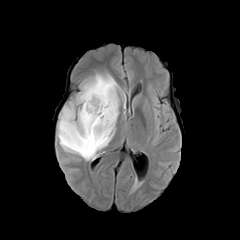
FLAIR magnetic resonance.
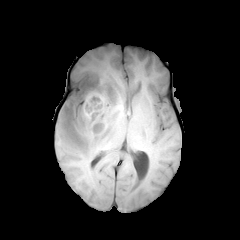
T1-weighted MR of the same slice.
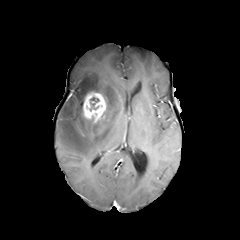
Post-contrast T1-weighted MR.
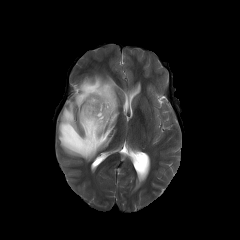
T2-weighted MR.
Head; 240x240 px
Non-enhancing tumor core = region(89, 96, 99, 111).
Edema = region(55, 73, 126, 161).
Enhancing tumor = region(83, 93, 105, 122).